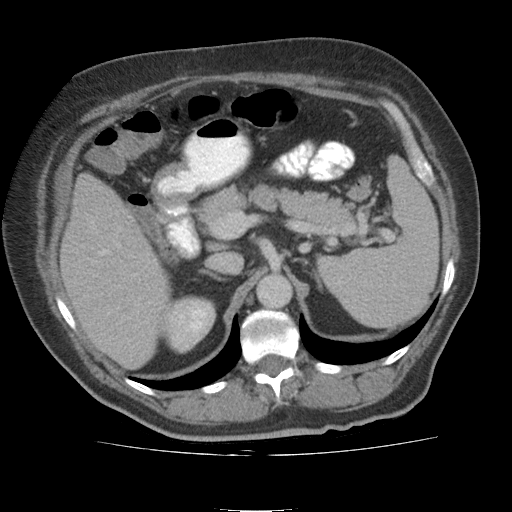

512x512 | CT scan slice | Abdomen
{"liver": ["region(63, 179, 167, 364)"], "kidney": ["region(169, 301, 210, 346)"]}